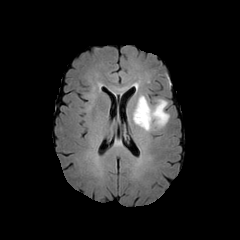
FLAIR MR image.
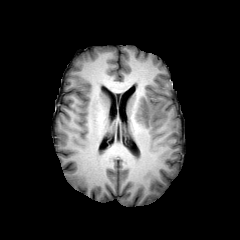
Same slice, T1-weighted MR image.
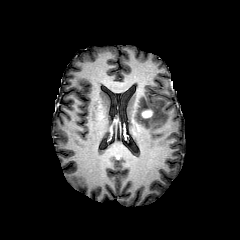
Post-contrast T1-weighted MR image of the same slice.
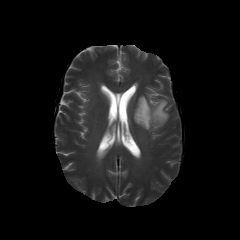
T2-weighted magnetic resonance of the same slice.
Brain
Edema at [x1=133, y1=95, x2=169, y2=132].
Enhancing tumor at [x1=141, y1=109, x2=152, y2=117].